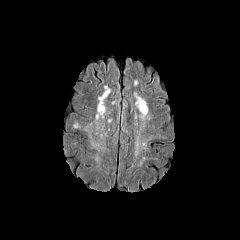
FLAIR MR.
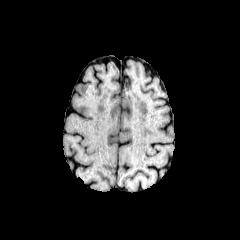
T1-weighted MRI.
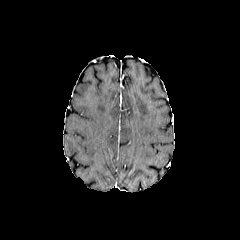
Same slice, post-contrast T1-weighted MRI.
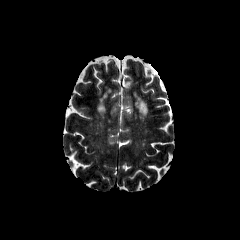
T2-weighted magnetic resonance.
Brain, Image size 240x240
edema:
  - 97, 91, 111, 115